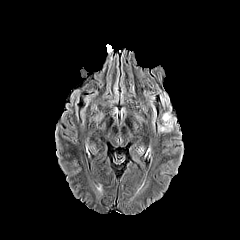
FLAIR MRI.
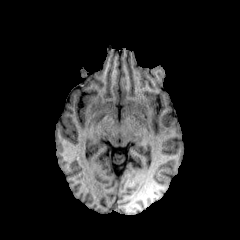
Same slice, T1-weighted MR image.
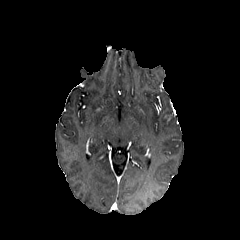
Post-contrast T1-weighted MR image of the same slice.
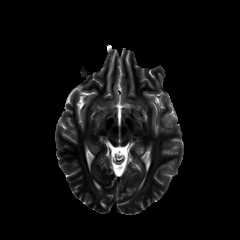
T2-weighted MR image of the same slice.
Brain
Edema — <box>145,93,178,135</box>.